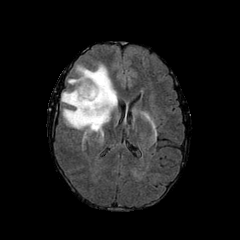
FLAIR MR.
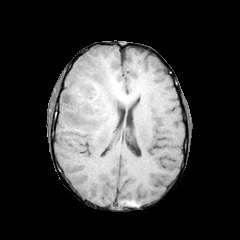
T1-weighted magnetic resonance.
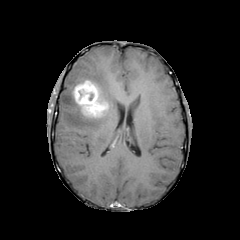
Same slice, post-contrast T1-weighted MR image.
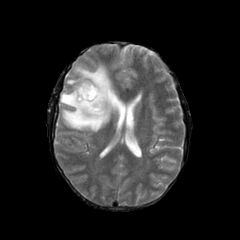
T2-weighted magnetic resonance of the same slice.
Head.
• edema: box=[61, 64, 117, 132]
• enhancing tumor: box=[73, 80, 108, 117]